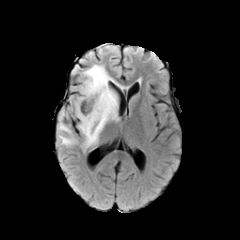
FLAIR MR image.
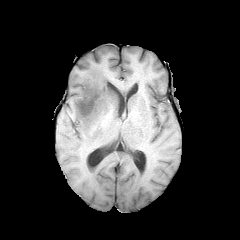
T1-weighted MR of the same slice.
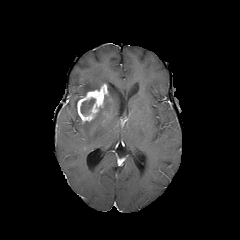
Post-contrast T1-weighted MR of the same slice.
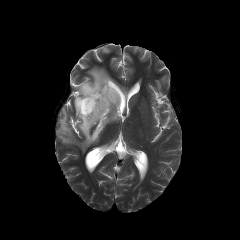
T2-weighted MR.
Head; Image size 240x240
The enhancing tumor is located at bbox=[77, 83, 108, 123]. 3 edema regions are located at bbox=[80, 64, 125, 89]; bbox=[57, 108, 75, 146]; bbox=[79, 93, 118, 150]. 3 non-enhancing tumor core regions are bounded by bbox=[104, 83, 114, 107]; bbox=[80, 84, 99, 95]; bbox=[80, 98, 95, 113].